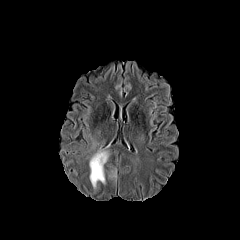
FLAIR MRI.
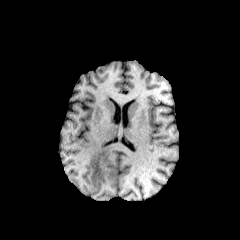
T1-weighted MR image of the same slice.
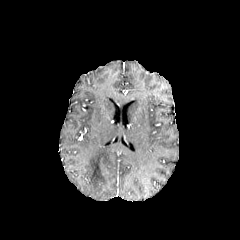
Post-contrast T1-weighted MR image.
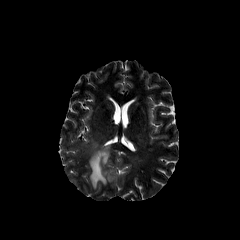
T2-weighted MRI.
Head
The edema is at x1=85, y1=139, x2=110, y2=190.